CT scan slice. Image width 427 mm.
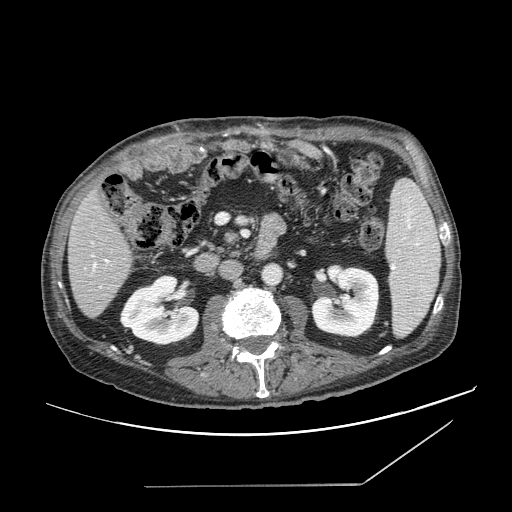

- pancreas: 226:235:235:242